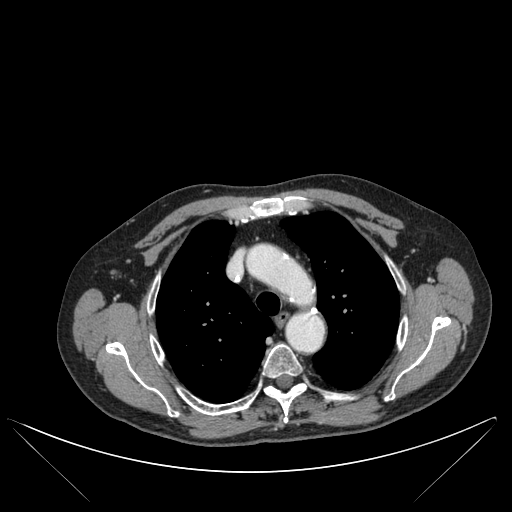 Chest. CT image. Annotated regions:
* bone: (left=324, top=392, right=353, bottom=399), (left=264, top=383, right=306, bottom=422), (left=390, top=264, right=400, bottom=287), (left=147, top=280, right=156, bottom=313), (left=242, top=196, right=305, bottom=222), (left=150, top=335, right=163, bottom=364), (left=385, top=317, right=450, bottom=400), (left=106, top=342, right=178, bottom=416), (left=178, top=391, right=255, bottom=415), (left=397, top=317, right=407, bottom=349), (left=263, top=344, right=301, bottom=377)
* lung: (left=280, top=212, right=399, bottom=389), (left=156, top=220, right=279, bottom=402)